FLAIR MR image.
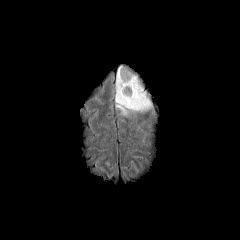
T1-weighted MR image.
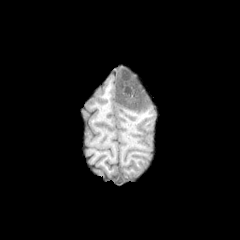
Post-contrast T1-weighted MRI.
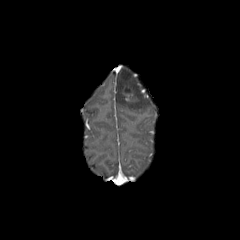
T2-weighted MR.
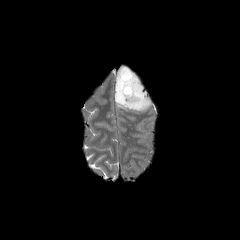
240x240 px
Enhancing tumor: [x1=120, y1=85, x2=137, y2=102].
Non-enhancing tumor core: [x1=122, y1=81, x2=136, y2=90], [x1=120, y1=69, x2=132, y2=80].
Edema: [x1=116, y1=74, x2=152, y2=114].